T2-weighted MRI.
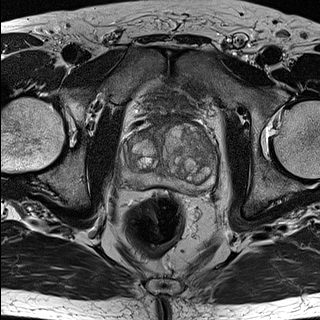
ADC MR image.
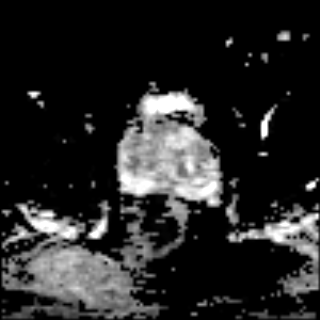
Pelvis
Annotated regions:
• prostate peripheral zone: [122, 152, 214, 192]
• prostate transition zone: [123, 122, 214, 183]